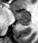

Image size 38x43. Medial temporal lobe. MR image. Posterior hippocampus = (left=19, top=20, right=30, bottom=25).
Anterior hippocampus = (left=15, top=11, right=30, bottom=19).